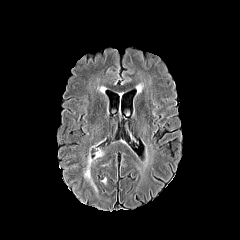
FLAIR MRI.
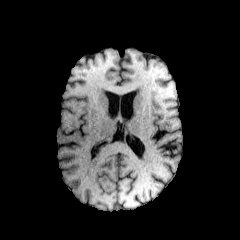
T1-weighted MRI.
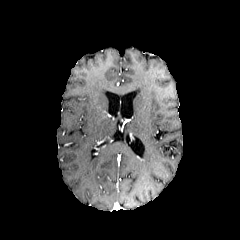
Same slice, post-contrast T1-weighted magnetic resonance.
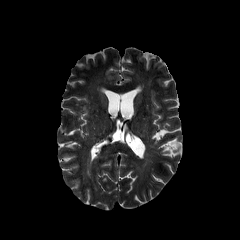
T2-weighted magnetic resonance.
Image size 240x240; Brain
Edema — 84, 151, 102, 191.